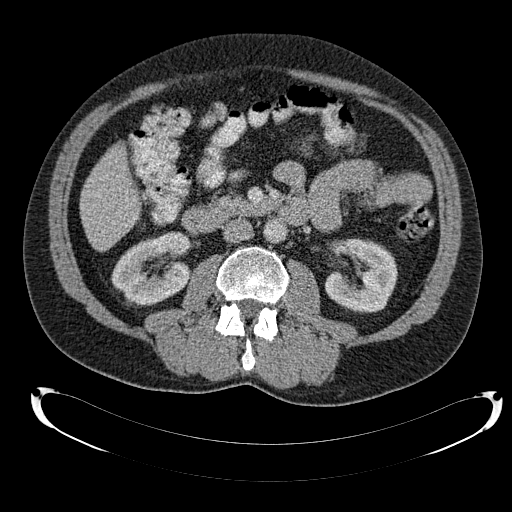
CT slice. 512x512 px. Abdomen.

kidney: <bbox>112, 233, 189, 304</bbox>, <bbox>325, 239, 396, 311</bbox> | liver: <bbox>81, 145, 140, 250</bbox>